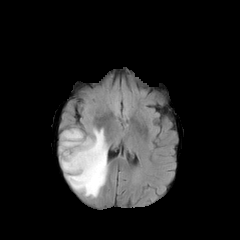
FLAIR magnetic resonance.
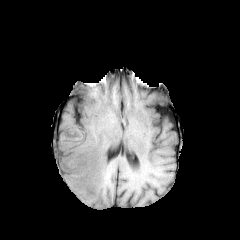
T1-weighted MR.
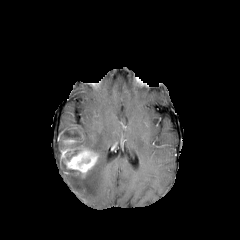
Post-contrast T1-weighted magnetic resonance.
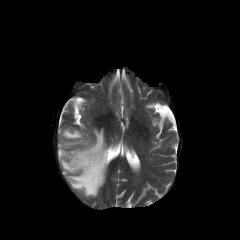
T2-weighted magnetic resonance.
Head
Findings:
• enhancing tumor: (59, 138, 99, 178)
• edema: (61, 128, 108, 197)